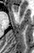

Hippocampus. MRI. 34x53. - anterior hippocampus: 14, 5, 18, 11